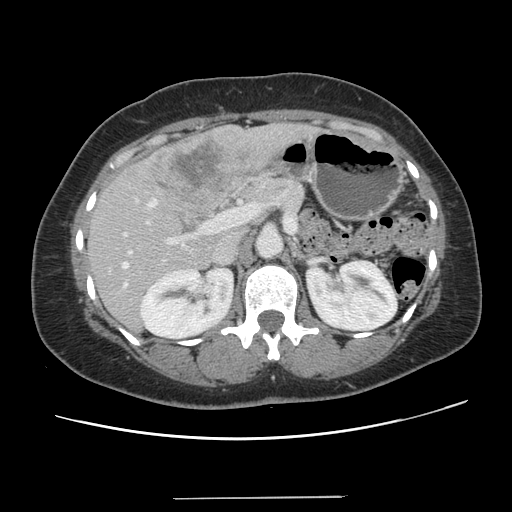 CT scan slice. Abdomen. 512x512 px. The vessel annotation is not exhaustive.
liver_tumor:
  - left=146, top=136, right=249, bottom=206
hepatic_vessel:
  - left=124, top=233, right=126, bottom=235
  - left=146, top=221, right=149, bottom=223
  - left=246, top=214, right=247, bottom=216
  - left=128, top=251, right=131, bottom=253
  - left=200, top=224, right=210, bottom=233
  - left=136, top=199, right=137, bottom=201
  - left=124, top=282, right=126, bottom=287
  - left=218, top=225, right=230, bottom=230
  - left=123, top=263, right=127, bottom=267
  - left=148, top=199, right=156, bottom=206
  - left=167, top=238, right=183, bottom=245